Slice index 438; CT image

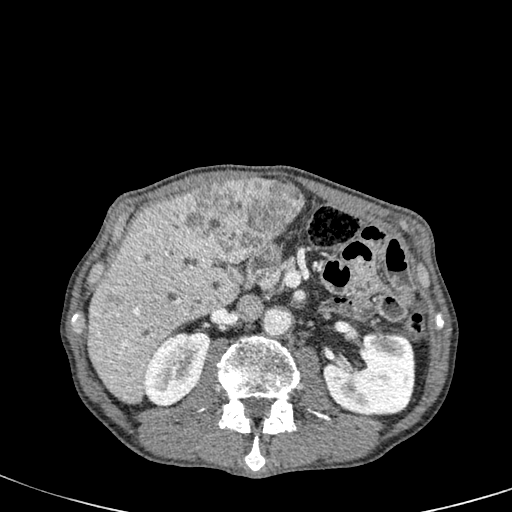

Kidney: bounding box box=[143, 333, 209, 405]; box=[324, 335, 413, 414].
Focal liver lesion: bounding box box=[187, 178, 303, 262].
Liver: bounding box box=[88, 192, 238, 403].